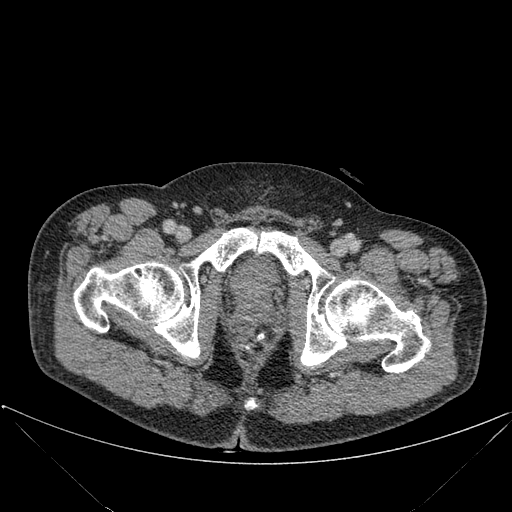

CT image
- bone: box=[246, 399, 255, 408]; box=[74, 228, 429, 372]